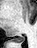 Hippocampus; MR image
{
  "posterior_hippocampus": [
    "left=11, top=36, right=25, bottom=42"
  ]
}